CT 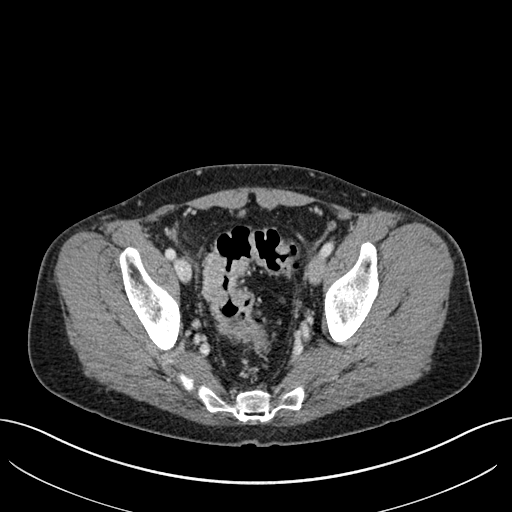

colon_tumor:
  - [203, 251, 226, 304]
  - [229, 257, 255, 311]